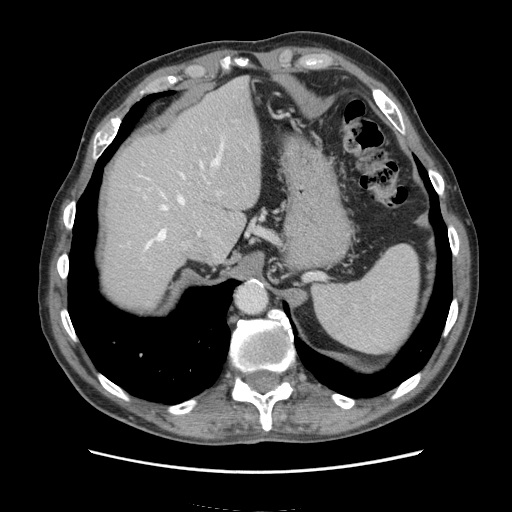

Image size 512x512, CT scan slice
Segmented structures:
- spleen: [313,246,419,353]